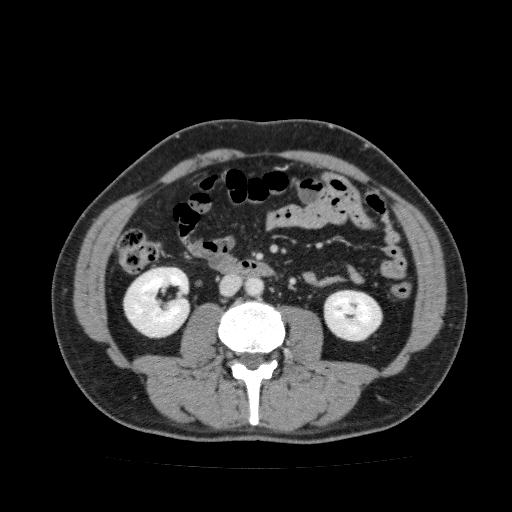 Abdomen. CT scan slice.

kidney: 325 291 381 340, 124 267 188 336